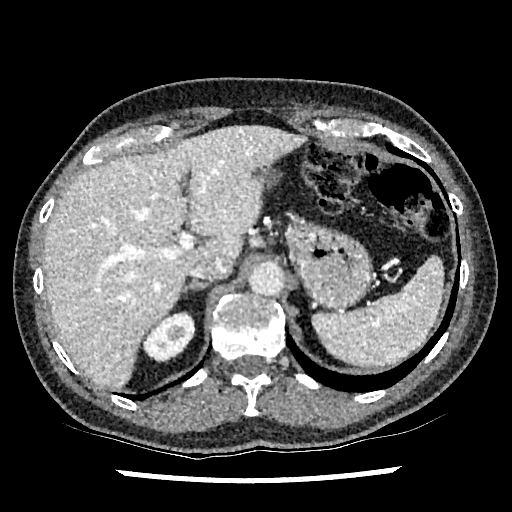
CT scan slice.

{"liver": ["(x1=44, y1=125, x2=307, y2=388)"], "focal_liver_lesion": ["(x1=251, y1=165, x2=267, y2=177)"], "kidney": ["(x1=145, y1=314, x2=193, y2=359)"]}